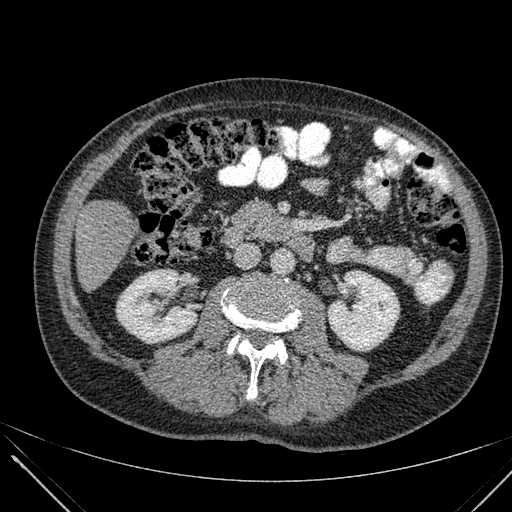 512x512; CT scan slice
The liver lies within region(76, 200, 139, 291). 2 kidney regions are bounded by region(328, 271, 398, 350); region(116, 270, 195, 342).